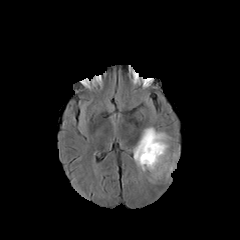
FLAIR MRI.
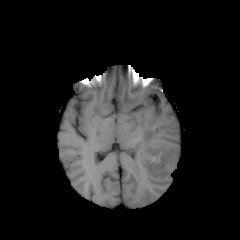
T1-weighted MR.
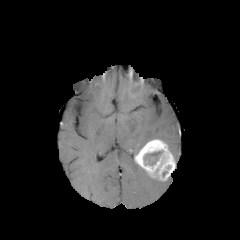
Post-contrast T1-weighted MR image.
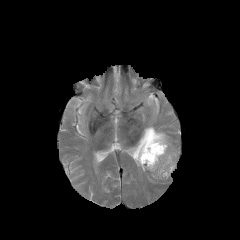
T2-weighted MR image.
Head
non-enhancing tumor core: [148, 151, 161, 159] | edema: [129, 125, 172, 153], [173, 148, 179, 168] | enhancing tumor: [134, 139, 175, 181]